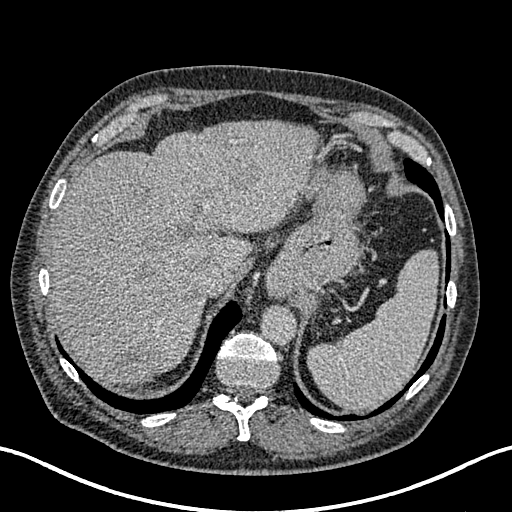
CT slice | Image size 512x512

2 liver regions are located at (x1=49, y1=122, x2=318, y2=385), (x1=169, y1=281, x2=179, y2=291). 6 hepatic lesion regions are located at (x1=135, y1=223, x2=213, y2=308), (x1=188, y1=205, x2=206, y2=221), (x1=200, y1=185, x2=213, y2=202), (x1=117, y1=344, x2=163, y2=377), (x1=226, y1=160, x2=260, y2=187), (x1=155, y1=286, x2=165, y2=297).